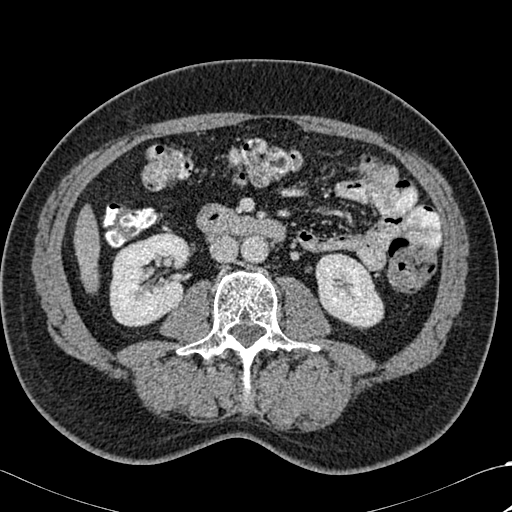
Image size 512x512 | CT image

* liver: [75, 215, 99, 264]
* bone: [177, 271, 316, 402]
* kidney: [110, 234, 188, 325], [316, 254, 382, 326]